Slice 25 of 93, Computed tomography, Field of view 500x500 mm 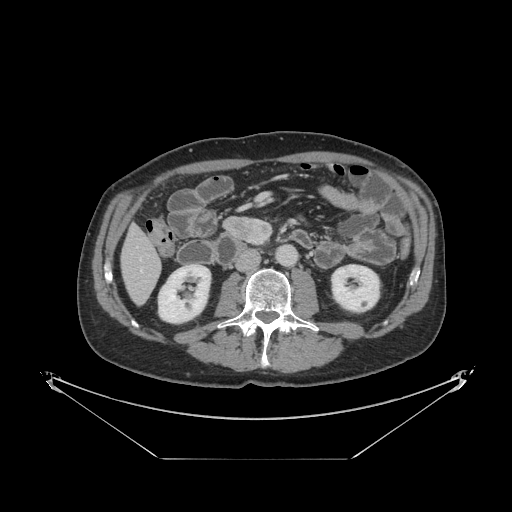 Pancreatic tumor at bbox(223, 216, 271, 245).